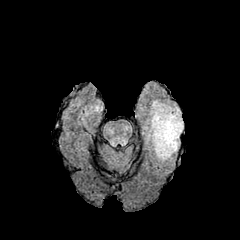
FLAIR MR image.
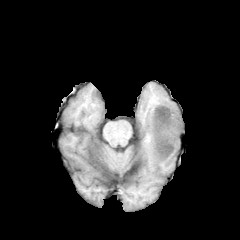
T1-weighted MR image.
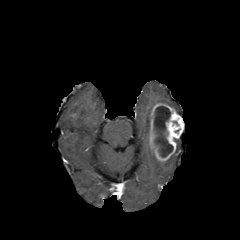
Post-contrast T1-weighted magnetic resonance.
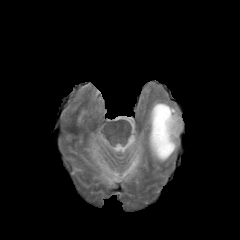
Same slice, T2-weighted MR image.
Brain
Segmented structures:
* edema: (149, 99, 167, 114), (144, 127, 149, 149)
* non-enhancing tumor core: (154, 106, 172, 156)
* enhancing tumor: (149, 103, 184, 162)